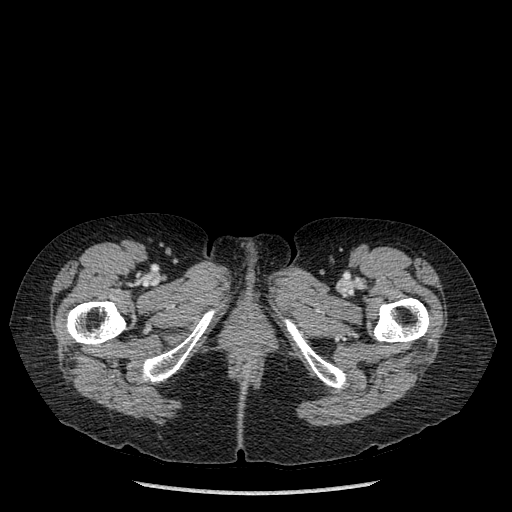 CT scan slice | 512x512 px

Bone: bounding box l=142, t=310, r=214, b=382; l=373, t=298, r=429, b=342; l=284, t=319, r=346, b=389; l=64, t=301, r=126, b=346.